FLAIR MRI.
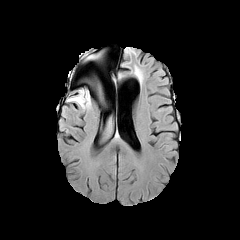
T1-weighted MRI.
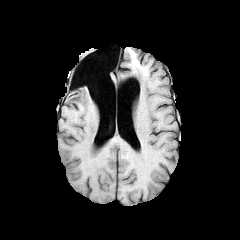
Post-contrast T1-weighted MR.
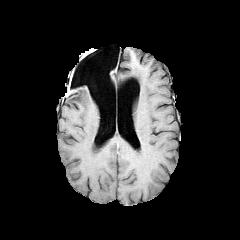
T2-weighted MRI.
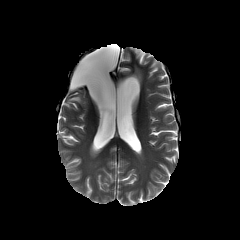
Brain
Segmented structures:
* edema: [68, 90, 91, 110]